Slice 97 of 155. Image width 240 mm.
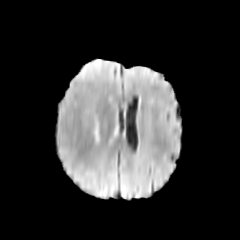
FLAIR MRI.
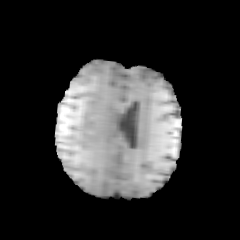
T1-weighted MR.
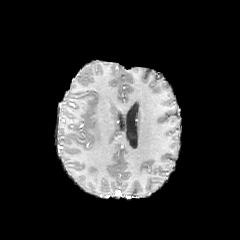
Same slice, post-contrast T1-weighted MR image.
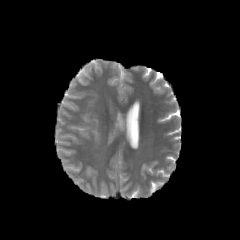
T2-weighted MR image of the same slice.
The edema is bounded by x1=93 y1=119 x2=100 y2=145.